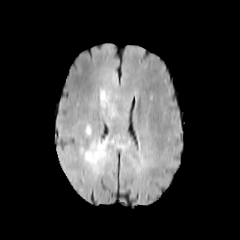
FLAIR magnetic resonance.
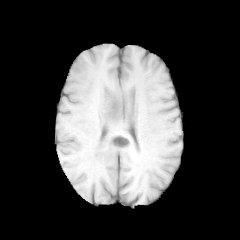
T1-weighted MR image of the same slice.
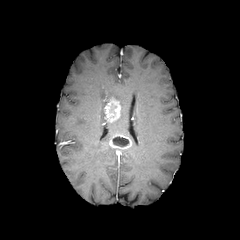
Post-contrast T1-weighted MRI.
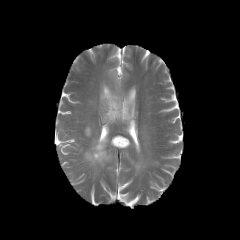
T2-weighted magnetic resonance of the same slice.
Brain
Edema: region(110, 96, 124, 124); region(85, 124, 91, 134); region(99, 90, 111, 123); region(82, 137, 110, 169).
Non-enhancing tumor core: region(113, 137, 129, 146).
Enhancing tumor: region(103, 97, 121, 122); region(109, 134, 132, 149).